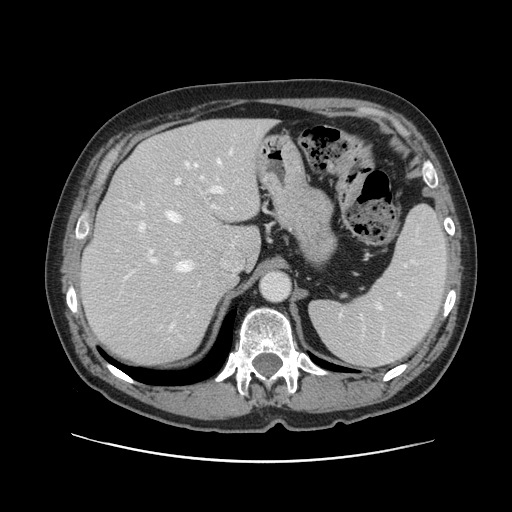

Computed tomography

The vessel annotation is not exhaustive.
{
  "partial": true,
  "hepatic_vessel": {
    "n_total": 17,
    "boxes": [
      "[166,211,180,221]",
      "[150,257,155,261]",
      "[128,271,132,275]",
      "[170,324,173,328]",
      "[210,186,223,192]",
      "[230,149,232,153]",
      "[176,261,190,271]",
      "[149,249,152,253]",
      "[185,162,188,165]",
      "[136,203,143,208]",
      "[175,178,180,184]",
      "[211,204,215,207]",
      "[194,163,196,166]",
      "[139,222,144,230]",
      "[217,159,220,163]"
    ]
  }
}